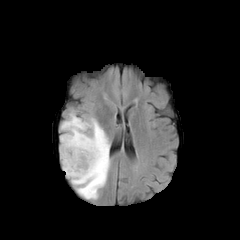
FLAIR MRI.
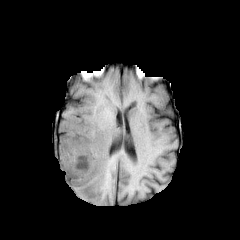
Same slice, T1-weighted MR.
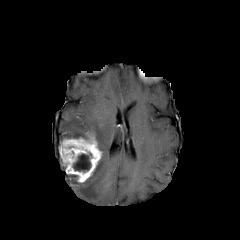
Same slice, post-contrast T1-weighted MR image.
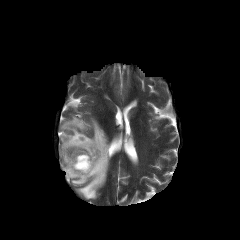
T2-weighted MR.
Brain
Enhancing tumor: box=[59, 134, 103, 185].
Non-enhancing tumor core: box=[74, 154, 90, 170].
Edema: box=[61, 113, 110, 199].